FLAIR magnetic resonance.
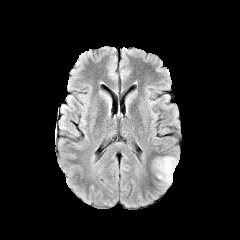
T1-weighted magnetic resonance.
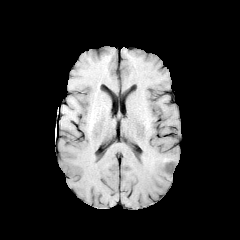
Post-contrast T1-weighted MRI.
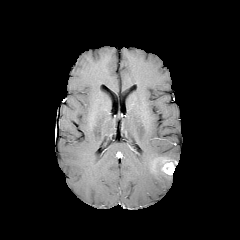
T2-weighted magnetic resonance.
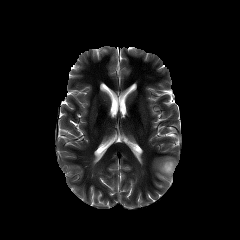
Image size 240x240.
Enhancing tumor — <box>161,161,176,175</box>.
Edema — <box>154,156,177,185</box>.